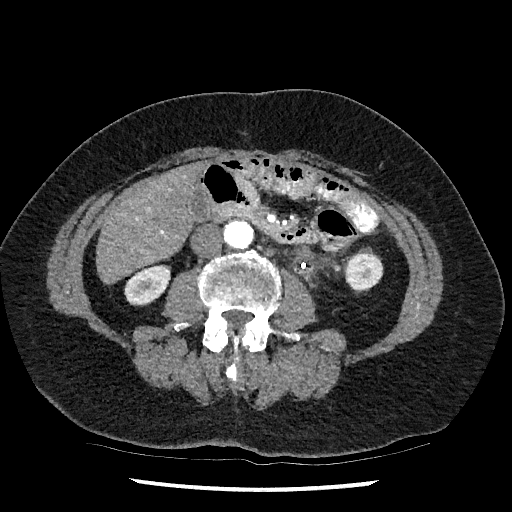
Computed tomography, Liver
Kidney at 125 266 169 304, 346 254 382 289.
Liver at 97 162 202 282.